Field of view 38x49 mm; MR image; Hippocampus

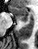

anterior_hippocampus:
  - [10, 7, 27, 21]